MRI. Slice 19/37.

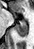 The anterior hippocampus is at bbox=[14, 14, 15, 17]. The posterior hippocampus is bounded by bbox=[15, 21, 27, 37].